Head. Slice 82/155.
FLAIR magnetic resonance.
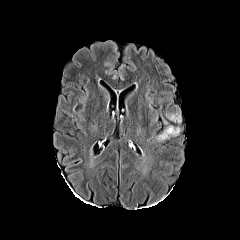
T1-weighted magnetic resonance.
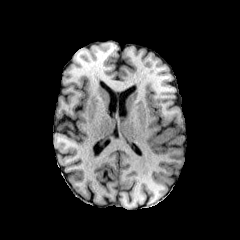
Post-contrast T1-weighted MRI.
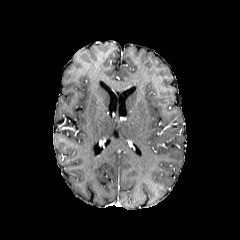
T2-weighted magnetic resonance.
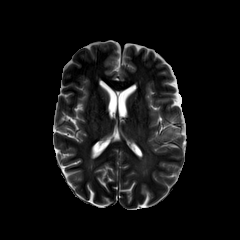
<segmentation>
  <edema><bbox>166, 110, 181, 122</bbox>, <bbox>155, 128, 179, 142</bbox></edema>
</segmentation>